Slice index 76 | Brain | Field of view 240 mm wide, 1.00 mm slice spacing | Image size 240x240
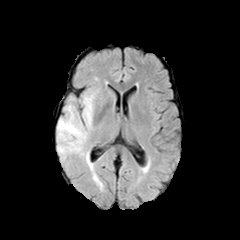
FLAIR MR image.
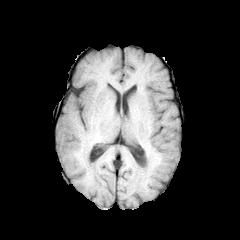
T1-weighted MR image.
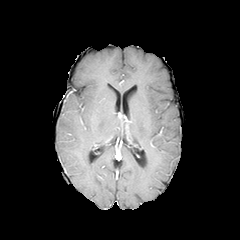
Post-contrast T1-weighted MR image.
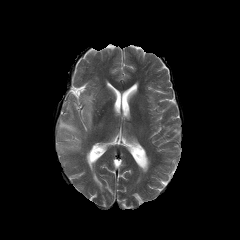
T2-weighted MR.
Edema at 57:90:96:161.